Slice 523 of 671 | CT slice

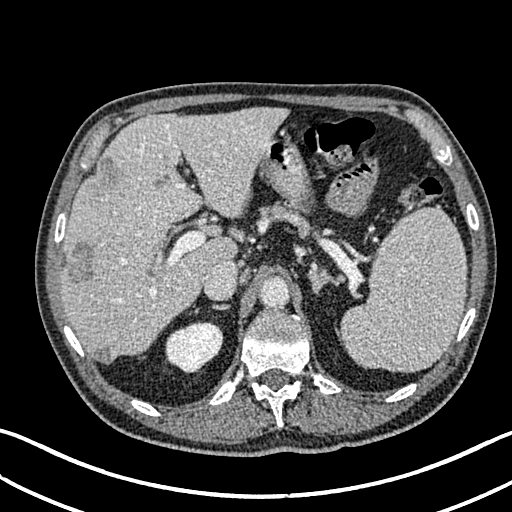
Liver = <bbox>204, 225, 220, 236</bbox>, <bbox>62, 106, 286, 362</bbox>.
Kidney = <bbox>166, 323, 222, 371</bbox>.
Focal liver lesion = <bbox>98, 348, 110, 356</bbox>, <bbox>71, 242, 93, 280</bbox>, <bbox>154, 179, 162, 186</bbox>, <bbox>86, 156, 122, 196</bbox>.